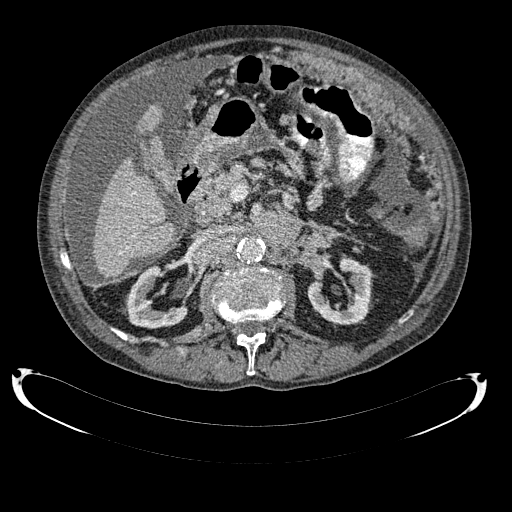

CT. liver: x1=136, y1=105, x2=162, y2=131; x1=93, y1=156, x2=174, y2=278; x1=151, y1=136, x2=162, y2=152 | kidney: x1=127, y1=266, x2=186, y2=327; x1=308, y1=255, x2=371, y2=324